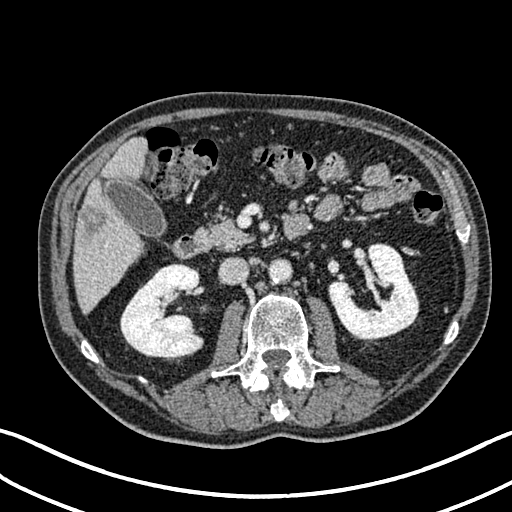
CT image
Liver lesion: bounding box {"x1": 82, "y1": 206, "x2": 105, "y2": 234}.
Liver: bounding box {"x1": 74, "y1": 178, "x2": 140, "y2": 313}, {"x1": 100, "y1": 138, "x2": 146, "y2": 180}.
Kidney: bounding box {"x1": 329, "y1": 244, "x2": 417, "y2": 338}, {"x1": 121, "y1": 265, "x2": 202, "y2": 356}.